Liver | CT | Field of view 440 mm wide, 5.00 mm slice spacing 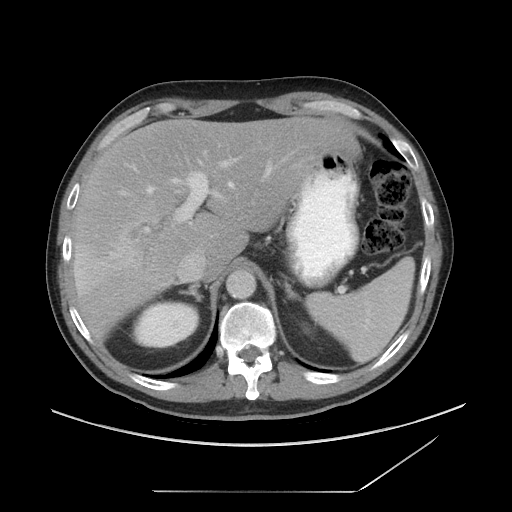 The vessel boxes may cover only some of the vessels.
Hepatic vessel: (left=181, top=174, right=205, bottom=219).